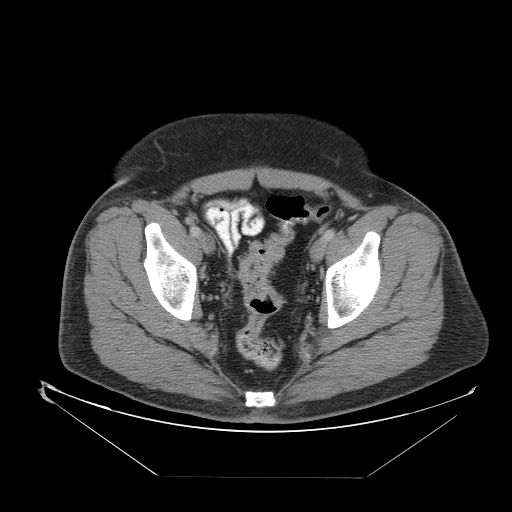 CT image
Findings:
- colon tumor: bbox=[238, 241, 284, 302]